Image size 512x512; Computed tomography

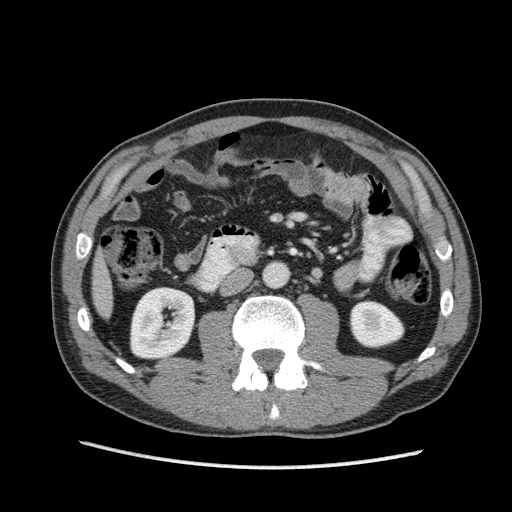
liver: box(91, 256, 112, 317) | kidney: box(131, 288, 193, 357); box(351, 302, 402, 345)